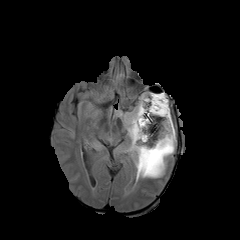
FLAIR MR image.
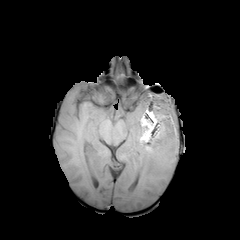
T1-weighted magnetic resonance.
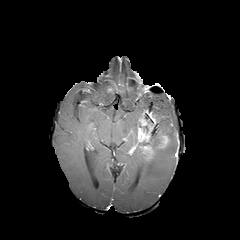
Same slice, post-contrast T1-weighted MR image.
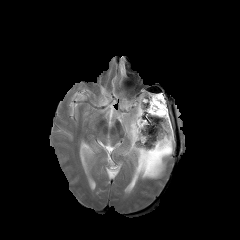
T2-weighted MRI.
Segmented structures:
- enhancing tumor: 143, 147, 153, 157; 137, 127, 147, 141; 158, 136, 168, 147
- non-enhancing tumor core: 133, 110, 155, 149
- edema: 113, 92, 175, 180